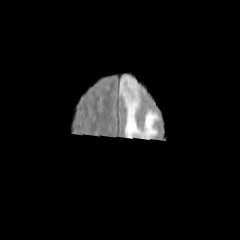
FLAIR MR.
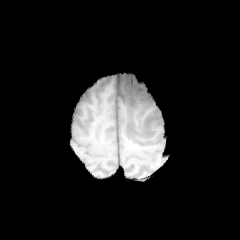
Same slice, T1-weighted MR.
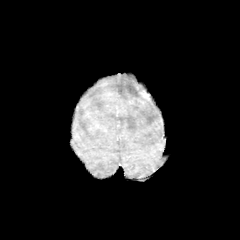
Post-contrast T1-weighted MRI.
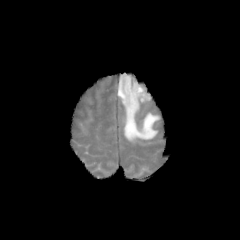
Same slice, T2-weighted MRI.
240x240 px
{"edema": ["left=117, top=74, right=160, bottom=141"]}